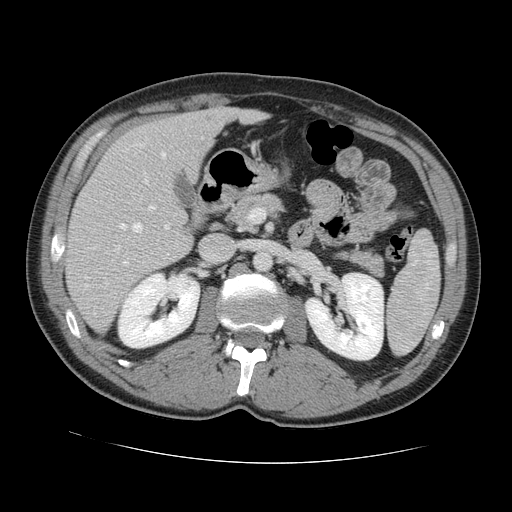

CT scan slice; 512x512 px

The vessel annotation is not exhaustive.
Hepatic vessel at 132:223:141:232, 104:281:106:287, 143:172:147:183, 162:153:164:157, 85:276:88:279, 164:224:169:228, 139:197:141:200, 89:246:95:249, 132:194:134:197, 148:205:155:209, 134:137:146:147, 115:245:119:252, 84:283:88:288, 120:224:125:228, 122:261:127:264.